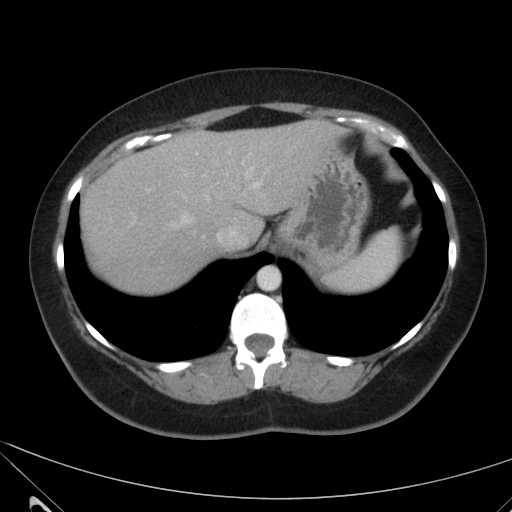 CT | 512x512 px | Abdomen

Annotated regions:
- liver: <box>81,119,350,292</box>